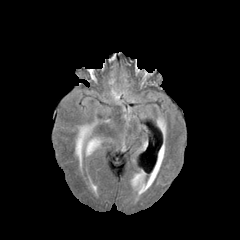
FLAIR MR image.
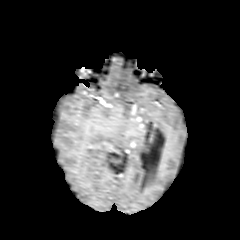
T1-weighted magnetic resonance.
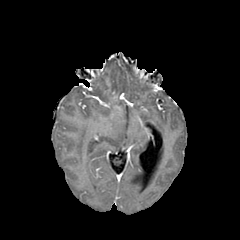
Post-contrast T1-weighted MRI.
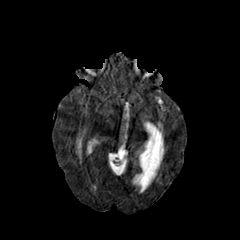
Same slice, T2-weighted magnetic resonance.
Head
- edema: rect(87, 139, 99, 154); rect(76, 128, 88, 162)